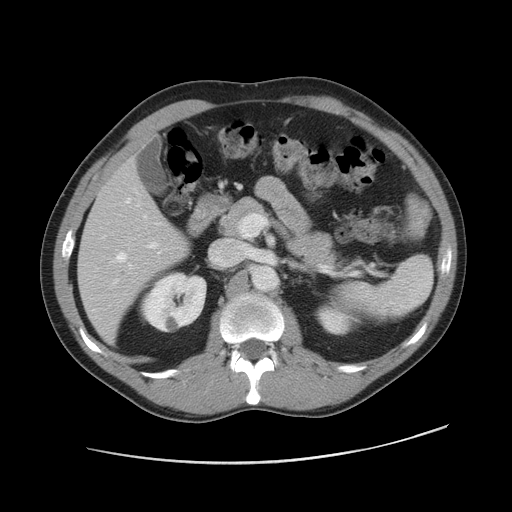

CT
colon tumor: bbox(405, 194, 430, 236)